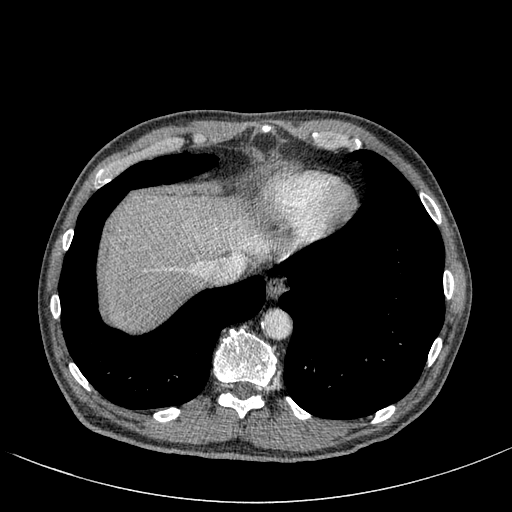
CT image. 512x512.
Liver — (x1=100, y1=194, x2=267, y2=330).